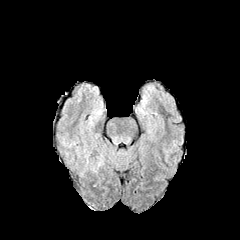
FLAIR magnetic resonance.
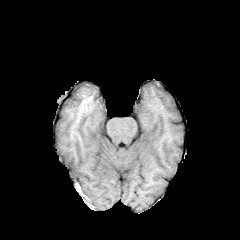
T1-weighted MR.
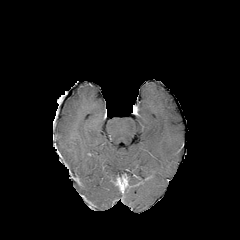
Post-contrast T1-weighted MRI.
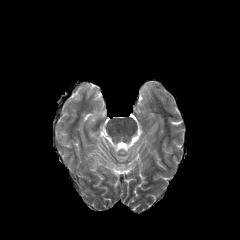
Same slice, T2-weighted magnetic resonance.
240x240. Head.
Edema at 86, 144, 105, 174.